Liver | CT slice

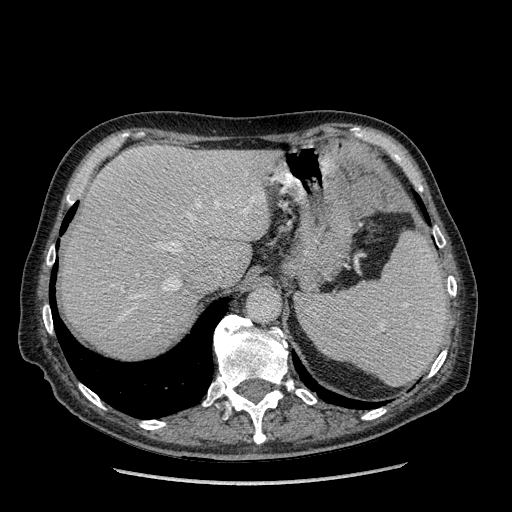

The liver appears at (left=62, top=145, right=278, bottom=360).